CT image. Slice 105 of 696. 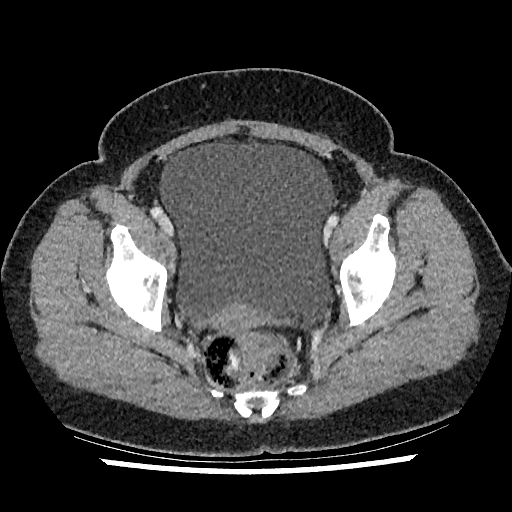
The urinary bladder lies within <bbox>160, 141, 333, 327</bbox>.